Computed tomography
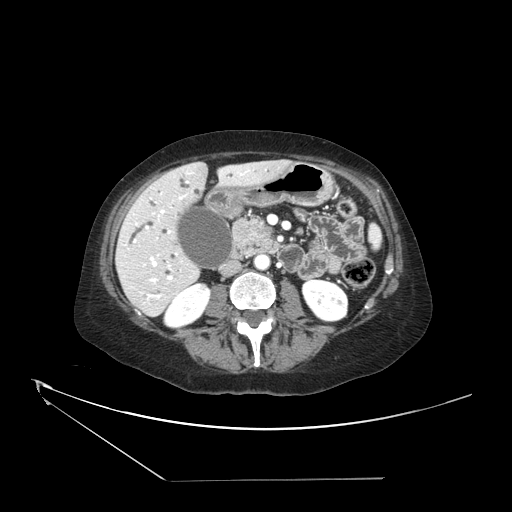

<segmentation>
  <pancreas>rect(233, 217, 277, 256)</pancreas>
  <pancreatic_tumor>rect(259, 227, 272, 236)</pancreatic_tumor>
</segmentation>